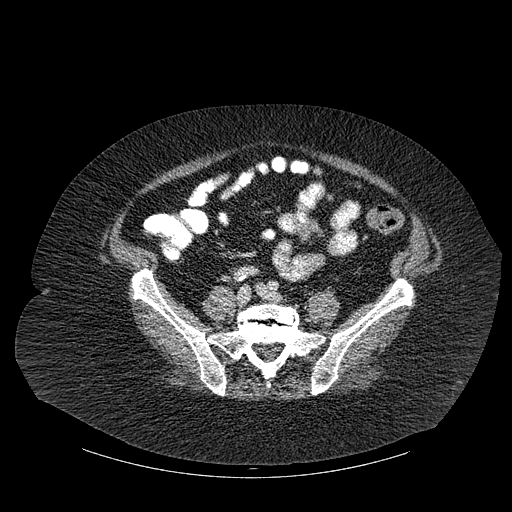 Computed tomography
- bone: [311,279,413,394], [132,268,325,395]